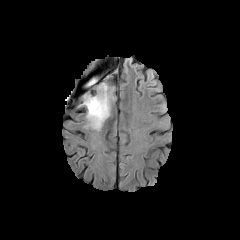
FLAIR MR image.
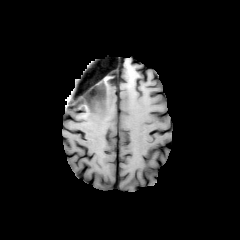
T1-weighted magnetic resonance of the same slice.
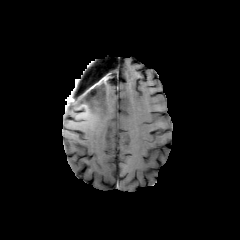
Post-contrast T1-weighted magnetic resonance of the same slice.
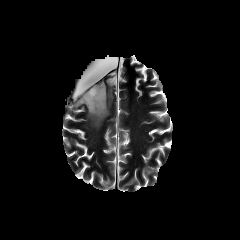
T2-weighted MR image.
Head
Non-enhancing tumor core at 82,86,97,107.
Edema at 84,82,114,130; 84,76,98,87.